Slice 82 of 155; Field of view 240x240 mm
FLAIR magnetic resonance.
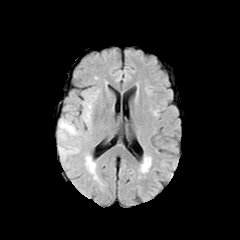
T1-weighted MR.
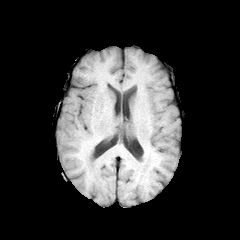
Post-contrast T1-weighted magnetic resonance.
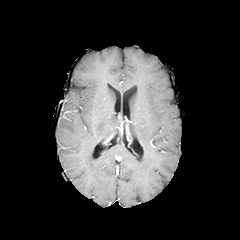
T2-weighted MR.
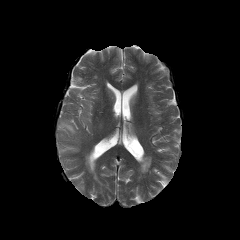
Findings:
* edema: 58,118,81,140; 82,95,93,127; 58,144,79,157